CT, Slice index 31
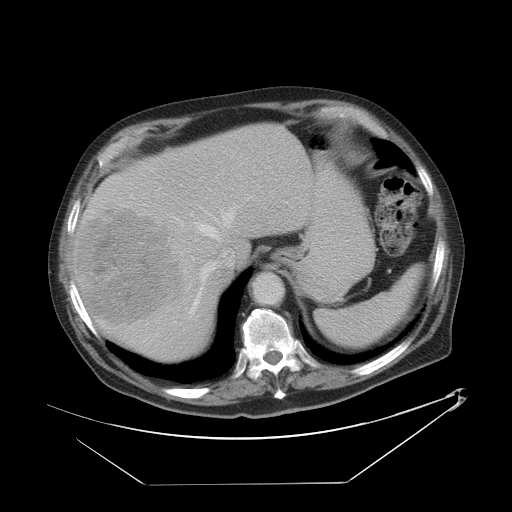

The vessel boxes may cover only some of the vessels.
hepatic_vessel:
  - {"x1": 189, "y1": 291, "x2": 201, "y2": 313}
  - {"x1": 218, "y1": 222, "x2": 221, "y2": 224}
  - {"x1": 197, "y1": 224, "x2": 220, "y2": 241}
  - {"x1": 202, "y1": 261, "x2": 217, "y2": 279}
  - {"x1": 173, "y1": 217, "x2": 179, "y2": 220}
  - {"x1": 190, "y1": 213, "x2": 192, "y2": 215}
  - {"x1": 220, "y1": 208, "x2": 235, "y2": 227}
  - {"x1": 247, "y1": 198, "x2": 248, "y2": 200}
  - {"x1": 180, "y1": 222, "x2": 182, "y2": 225}
liver_tumor:
  - {"x1": 76, "y1": 208, "x2": 185, "y2": 323}